Slice index 25 | CT scan slice | Abdomen | Image size 512x512
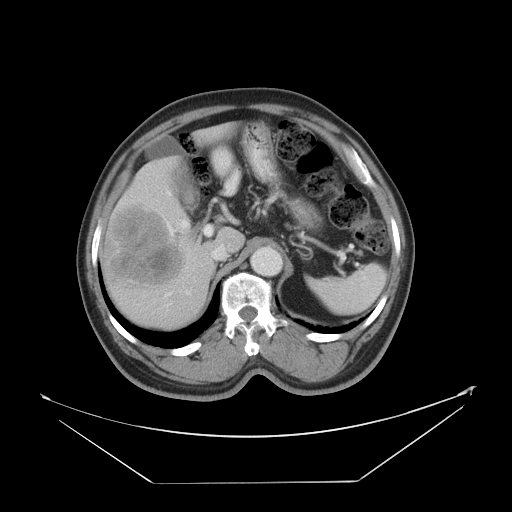

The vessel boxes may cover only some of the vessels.
liver tumor: left=111, top=211, right=182, bottom=284 | hepatic vessel: left=165, top=304, right=169, bottom=306; left=167, top=221, right=173, bottom=234; left=165, top=189, right=170, bottom=194; left=205, top=226, right=211, bottom=231; left=177, top=220, right=188, bottom=227; left=164, top=292, right=171, bottom=297; left=185, top=288, right=191, bottom=294; left=186, top=266, right=187, bottom=268